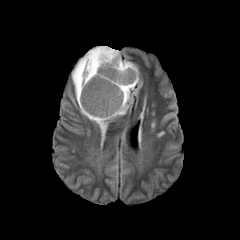
FLAIR MR image.
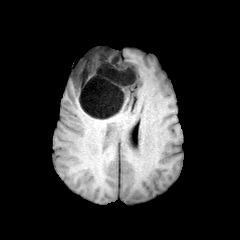
T1-weighted MRI of the same slice.
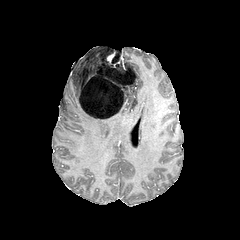
Post-contrast T1-weighted MR.
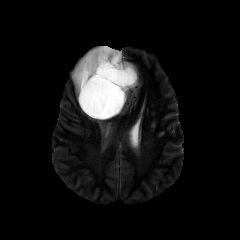
T2-weighted MR.
Brain, 240x240
Segmented structures:
- non-enhancing tumor core: left=78, top=48, right=136, bottom=118
- edema: left=79, top=55, right=141, bottom=140; left=71, top=46, right=122, bottom=105